Slice 58/155; Field of view 240x240 mm; 240x240 px
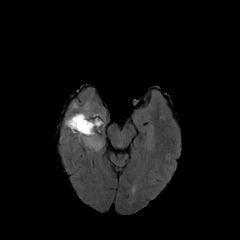
FLAIR MR image.
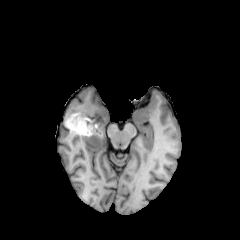
Same slice, T1-weighted magnetic resonance.
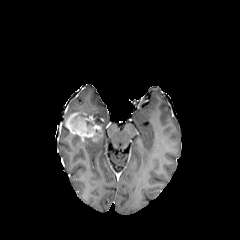
Post-contrast T1-weighted magnetic resonance.
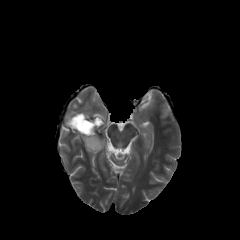
T2-weighted MR image.
Enhancing tumor: 65 112 101 141.
Edema: 62 98 105 153.